FLAIR MR image.
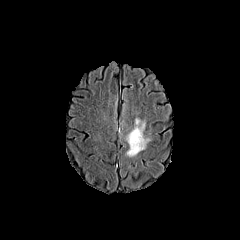
T1-weighted MR image.
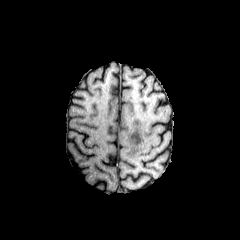
Post-contrast T1-weighted MRI.
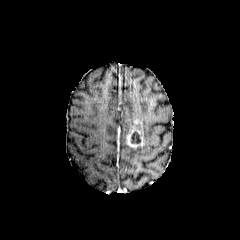
T2-weighted MR.
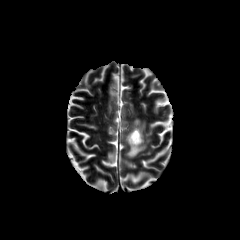
Annotated regions:
* enhancing tumor: bbox=[125, 121, 146, 148]
* non-enhancing tumor core: bbox=[130, 131, 141, 144]; bbox=[129, 146, 141, 155]; bbox=[134, 120, 141, 130]